Slice index 131. Computed tomography. Image size 512x512. 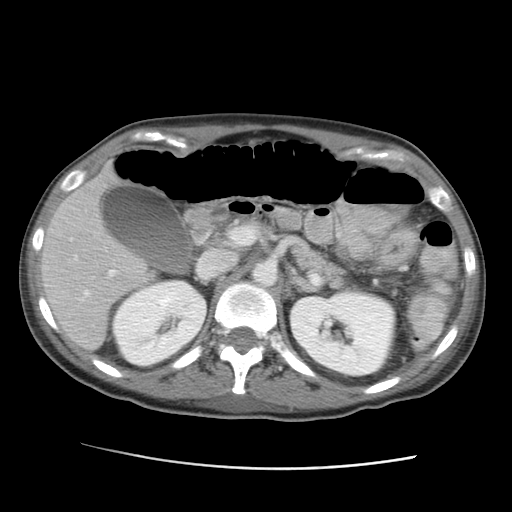
<segmentation>
  <liver>region(41, 160, 153, 349)</liver>
  <kidney>region(290, 291, 394, 375); region(113, 281, 205, 364)</kidney>
</segmentation>